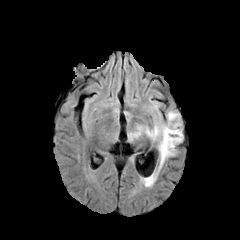
FLAIR MR.
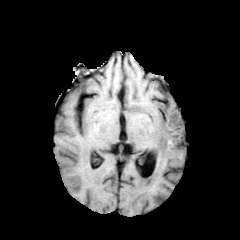
Same slice, T1-weighted MR.
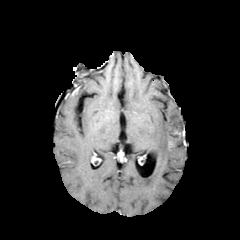
Same slice, post-contrast T1-weighted MRI.
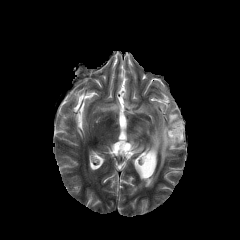
T2-weighted MRI of the same slice.
Head
{
  "edema": [
    "box=[128, 109, 183, 187]",
    "box=[152, 101, 160, 113]"
  ]
}